Image width 240 mm, Slice 67 of 155, Brain, 240x240
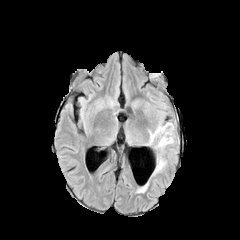
FLAIR MR.
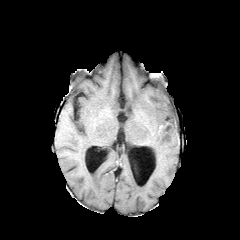
T1-weighted MRI.
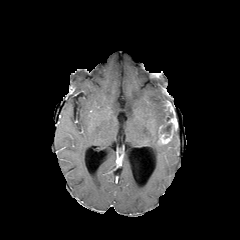
Same slice, post-contrast T1-weighted MR.
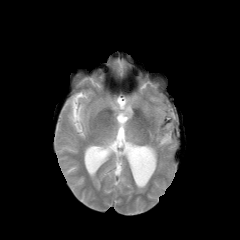
T2-weighted MRI of the same slice.
Enhancing tumor at <bbox>160, 135, 169, 143</bbox>.
Edema at <bbox>155, 156, 166, 173</bbox>, <bbox>147, 102, 173, 151</bbox>.